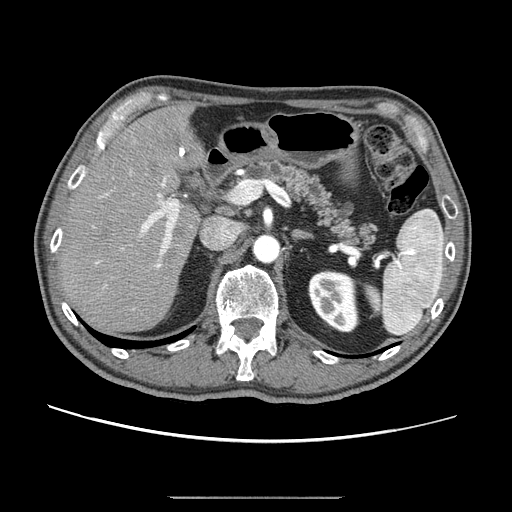

CT slice
pancreas: [x1=245, y1=161, x2=375, y2=246]